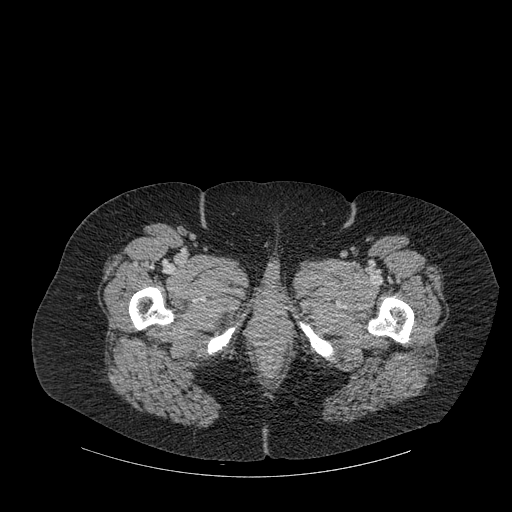 CT
4 bone regions are bounded by [x1=368, y1=297, x2=413, y2=342], [x1=129, y1=287, x2=173, y2=329], [x1=300, y1=322, x2=333, y2=356], [x1=208, y1=327, x2=234, y2=353].